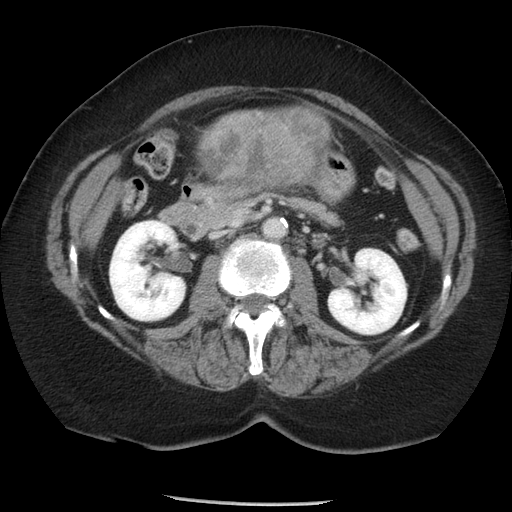
Liver; CT image

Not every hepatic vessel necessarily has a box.
The liver tumor is located at [x1=202, y1=109, x2=328, y2=183].